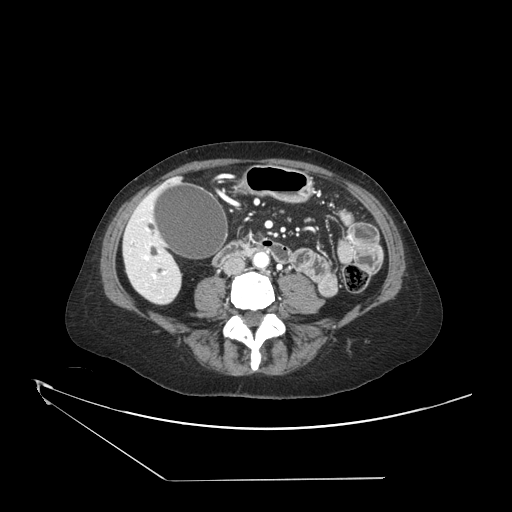 Computed tomography. 512x512 px.

pancreas: 245 243 253 253